CT slice; Abdomen 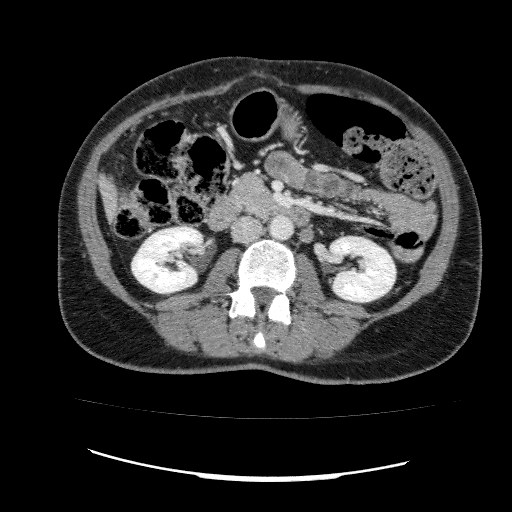

<segmentation>
  <kidney>(x1=330, y1=237, x2=395, y2=301), (x1=132, y1=227, x2=202, y2=292)</kidney>
  <liver>(x1=100, y1=175, x2=117, y2=221)</liver>
</segmentation>